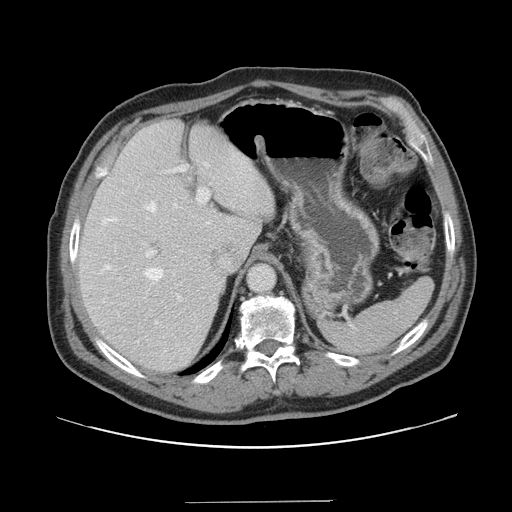

CT slice
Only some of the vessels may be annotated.
9 hepatic vessel regions are located at bbox=[197, 188, 209, 203]; bbox=[102, 217, 117, 223]; bbox=[165, 165, 186, 172]; bbox=[177, 294, 180, 299]; bbox=[105, 265, 110, 269]; bbox=[205, 164, 207, 165]; bbox=[144, 268, 162, 280]; bbox=[145, 201, 155, 212]; bbox=[145, 249, 155, 257].